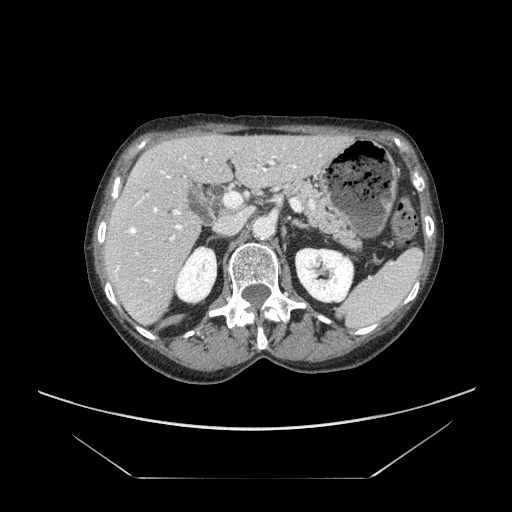
Abdomen; CT
<segmentation>
  <pancreas>(x1=274, y1=180, x2=365, y2=257)</pancreas>
</segmentation>